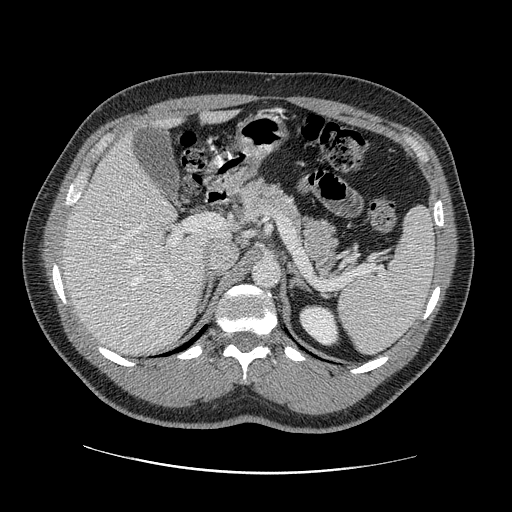

CT; Abdomen
pancreas: left=234, top=177, right=339, bottom=278